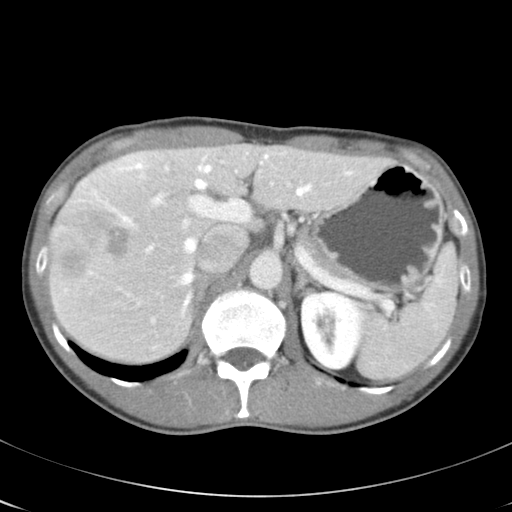

CT scan slice.
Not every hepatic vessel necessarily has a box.
<segmentation partial="true">
  <hepatic_vessel shown="15" total="18">box(297, 185, 310, 194); box(197, 181, 205, 188); box(184, 220, 188, 225); box(135, 164, 142, 167); box(185, 296, 189, 305); box(182, 273, 191, 283); box(190, 196, 249, 220); box(346, 172, 351, 174); box(123, 167, 133, 168); box(264, 155, 267, 158); box(148, 246, 152, 250); box(153, 196, 162, 203); box(127, 217, 131, 223); box(185, 239, 195, 250); box(199, 165, 210, 171)</hepatic_vessel>
  <liver_tumor>box(50, 200, 130, 282)</liver_tumor>
</segmentation>